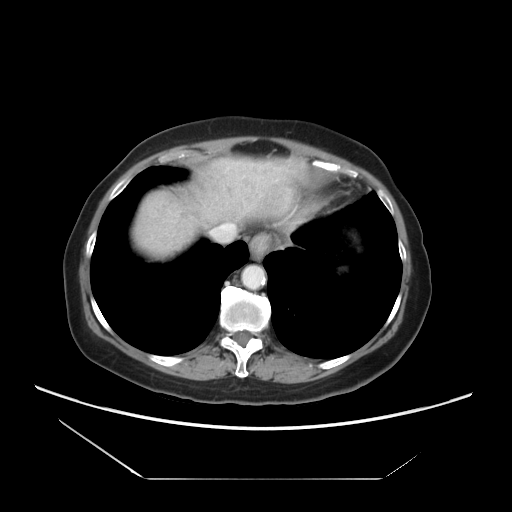

CT scan slice. Abdomen. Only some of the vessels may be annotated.
{"hepatic_vessel": [{"x1": 210, "y1": 225, "x2": 228, "y2": 241}]}